CT | Image width 400 mm

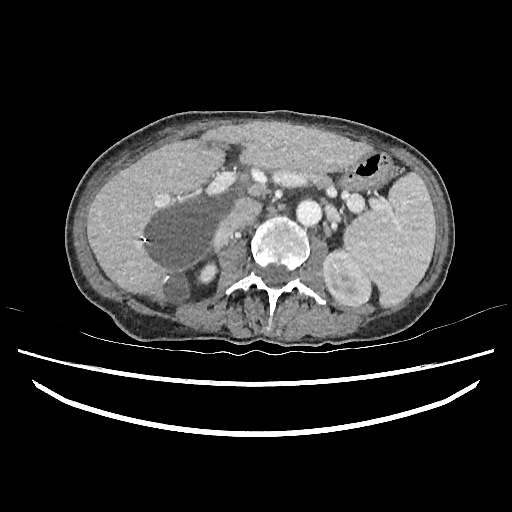

<segmentation>
  <liver>87, 122, 370, 301; 222, 187, 240, 203</liver>
  <liver_lesion>144, 192, 231, 302</liver_lesion>
  <kidney>201, 265, 215, 281; 323, 251, 370, 304</kidney>
</segmentation>